FLAIR MR image.
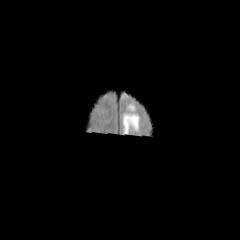
T1-weighted MR image.
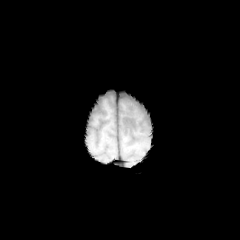
Post-contrast T1-weighted MRI.
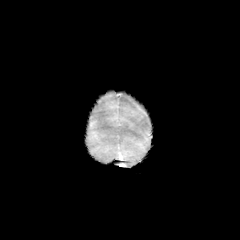
T2-weighted MRI.
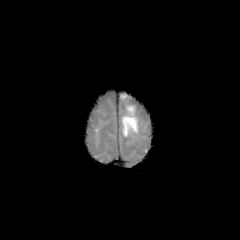
Brain, 240x240
{"edema": ["(left=122, top=105, right=138, bottom=137)"]}